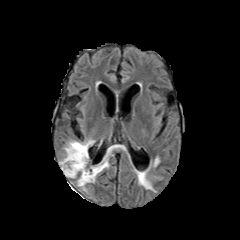
FLAIR MR.
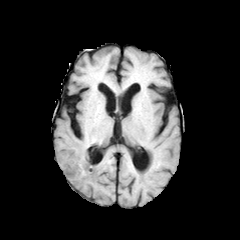
Same slice, T1-weighted magnetic resonance.
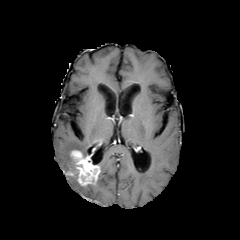
Post-contrast T1-weighted MR of the same slice.
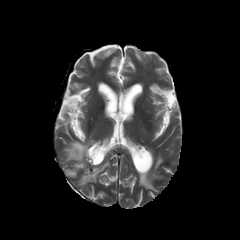
Same slice, T2-weighted MRI.
240x240 px.
Edema: bounding box bbox(61, 140, 90, 173); bbox(137, 158, 159, 188); bbox(97, 146, 112, 171).
Non-enhancing tumor core: bounding box bbox(65, 162, 78, 179).
Enhancing tumor: bounding box bbox(71, 150, 99, 185).